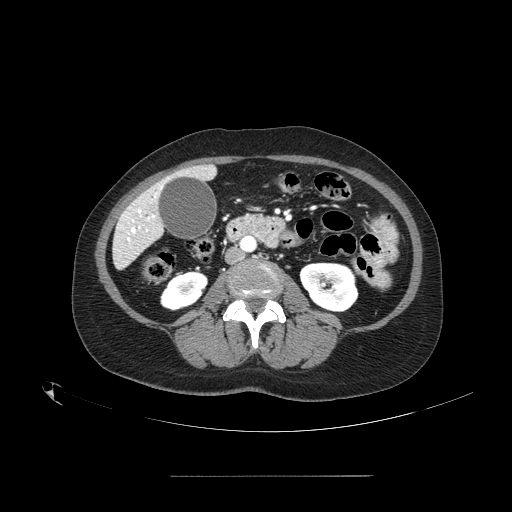 CT slice
Pancreas — (250,217,263,230).